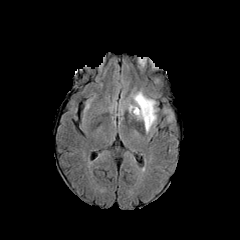
FLAIR MRI.
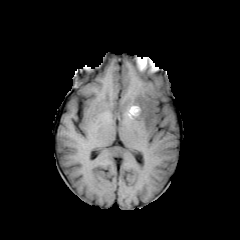
Same slice, T1-weighted MR image.
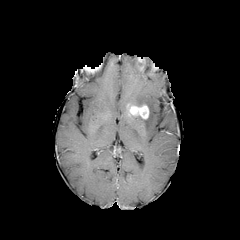
Same slice, post-contrast T1-weighted MR.
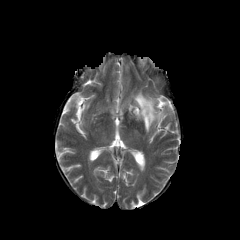
T2-weighted MR image.
Head
enhancing tumor: bbox=[126, 104, 149, 118] | edema: bbox=[133, 91, 156, 132]